FLAIR MRI.
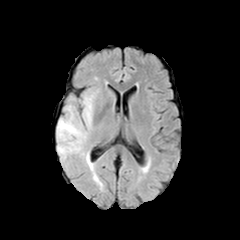
T1-weighted magnetic resonance.
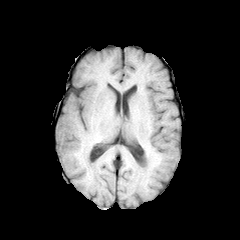
Post-contrast T1-weighted MR.
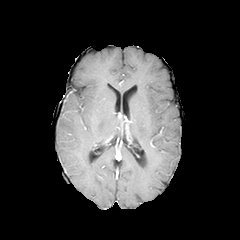
T2-weighted MR.
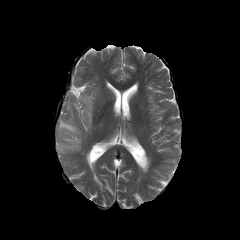
240x240 px.
- edema: x1=56 y1=91 x2=96 y2=160